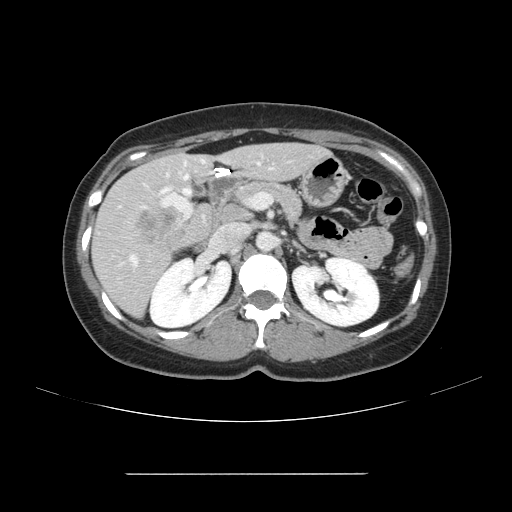

Abdomen, CT image
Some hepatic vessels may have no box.
7 hepatic vessel regions appear at (x1=130, y1=255, x2=136, y2=265), (x1=201, y1=159, x2=204, y2=163), (x1=167, y1=173, x2=168, y2=175), (x1=143, y1=206, x2=145, y2=207), (x1=184, y1=162, x2=185, y2=164), (x1=184, y1=175, x2=187, y2=178), (x1=258, y1=162, x2=260, y2=164). The liver tumor is at (x1=137, y1=210, x2=174, y2=242).